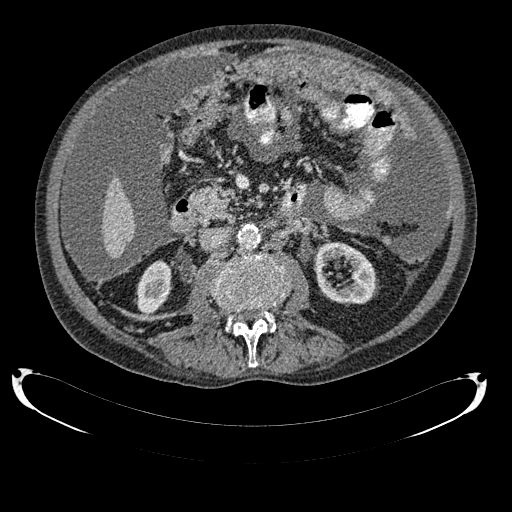
Image size 512x512. CT image.
The liver is bounded by l=103, t=174, r=134, b=258. 2 kidney regions are located at l=315, t=243, r=375, b=303; l=137, t=261, r=170, b=313.